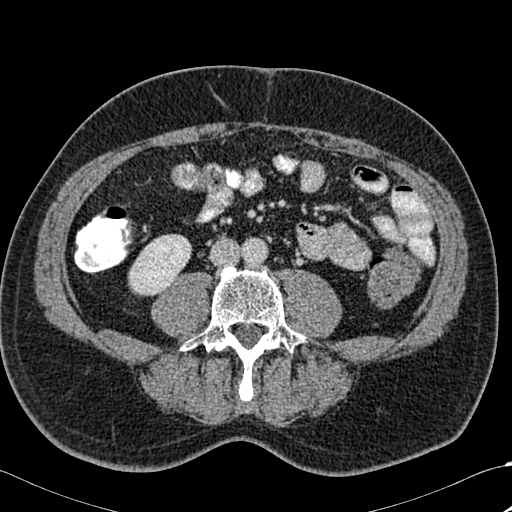
CT image
Kidney: <bbox>130, 235, 190, 294</bbox>.
Bone: <bbox>182, 266, 306, 400</bbox>.